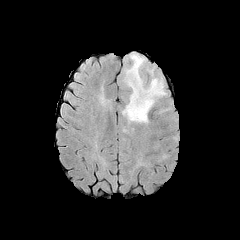
FLAIR MR.
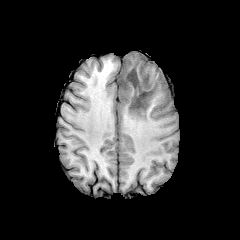
T1-weighted MR image of the same slice.
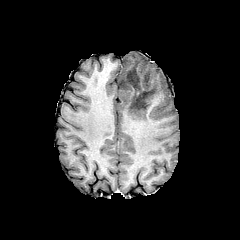
Post-contrast T1-weighted MRI.
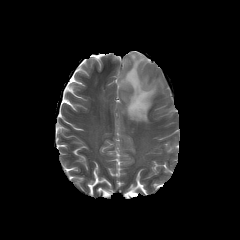
T2-weighted MR.
Image size 240x240
Findings:
- non-enhancing tumor core: region(125, 70, 149, 108)
- edema: region(120, 52, 164, 122)